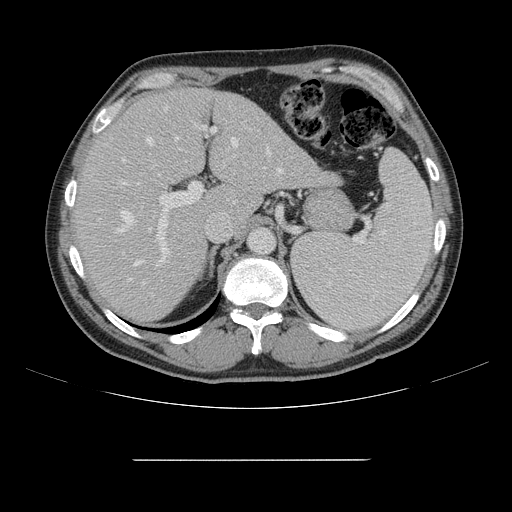 512x512 px, Liver, CT

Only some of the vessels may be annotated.
[15/20] hepatic vessel: l=266, t=148, r=269, b=155; l=119, t=210, r=133, b=230; l=134, t=260, r=142, b=265; l=158, t=216, r=168, b=263; l=200, t=125, r=215, b=137; l=175, t=137, r=178, b=141; l=142, t=280, r=144, b=284; l=147, t=138, r=153, b=145; l=123, t=183, r=127, b=184; l=159, t=181, r=202, b=212; l=278, t=168, r=282, b=177; l=231, t=138, r=237, b=146; l=210, t=161, r=212, b=163; l=164, t=105, r=167, b=111; l=123, t=159, r=125, b=161